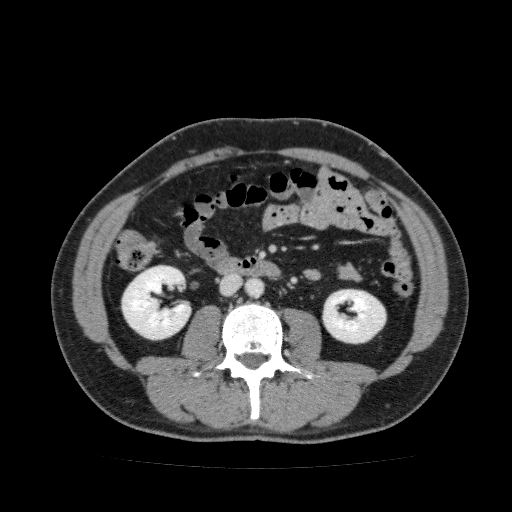 512x512 px | CT
Kidney: box=[323, 289, 385, 343]; box=[122, 266, 190, 339].